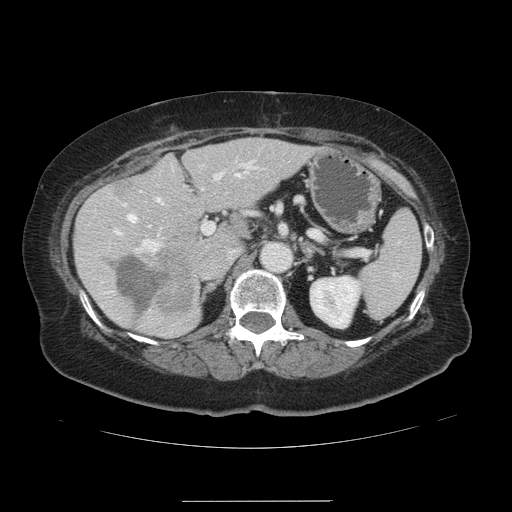 CT, 512x512 px, Abdomen

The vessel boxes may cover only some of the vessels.
Liver tumor = {"x1": 114, "y1": 179, "x2": 130, "y2": 189}, {"x1": 117, "y1": 249, "x2": 193, "y2": 314}.
Hepatic vessel = {"x1": 127, "y1": 214, "x2": 136, "y2": 221}, {"x1": 243, "y1": 160, "x2": 257, "y2": 172}, {"x1": 134, "y1": 240, "x2": 159, "y2": 251}, {"x1": 201, "y1": 220, "x2": 214, "y2": 234}, {"x1": 156, "y1": 197, "x2": 161, "y2": 202}, {"x1": 236, "y1": 174, "x2": 240, "y2": 176}, {"x1": 157, "y1": 231, "x2": 159, "y2": 235}, {"x1": 213, "y1": 172, "x2": 220, "y2": 178}, {"x1": 114, "y1": 229, "x2": 120, "y2": 233}.